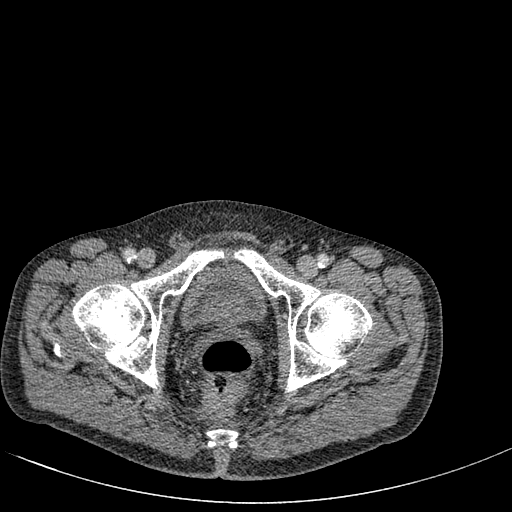
CT image | Pelvis
Urinary bladder: bounding box (178, 252, 267, 330).